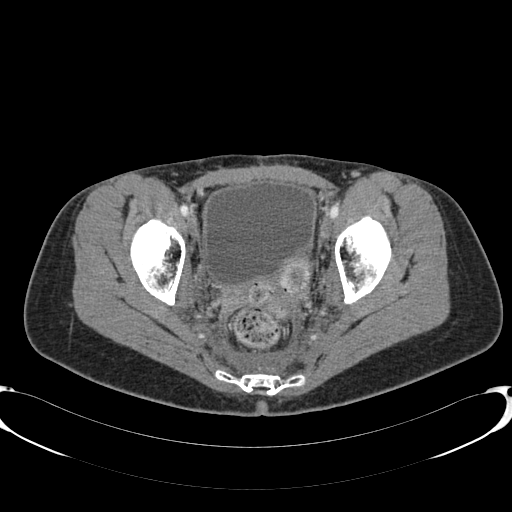 Computed tomography
Urinary bladder — 206 183 313 283.